FLAIR MR image.
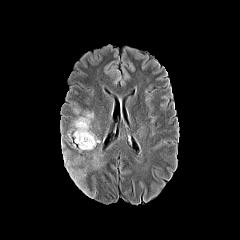
T1-weighted MR image.
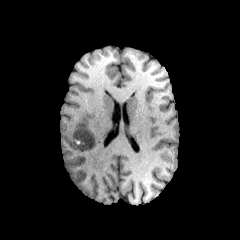
Post-contrast T1-weighted MR.
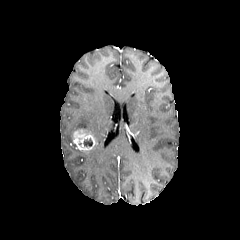
T2-weighted MRI.
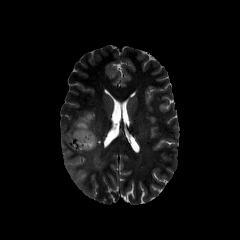
Brain
{
  "non-enhancing_tumor_core": [
    "x1=83, y1=138, x2=92, y2=146"
  ],
  "edema": [
    "x1=90, y1=144, x2=103, y2=168",
    "x1=62, y1=152, x2=84, y2=185",
    "x1=67, y1=112, x2=94, y2=142"
  ],
  "enhancing_tumor": [
    "x1=72, y1=128, x2=96, y2=151"
  ]
}